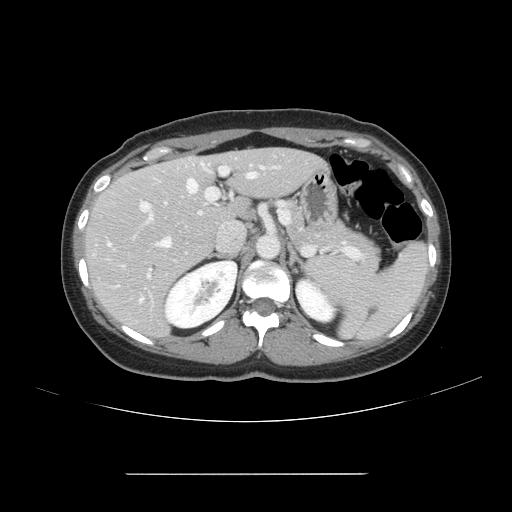
CT scan slice | 512x512 px

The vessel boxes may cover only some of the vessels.
11 hepatic vessel regions are bounded by 246 172 256 178, 261 166 264 168, 139 298 142 301, 199 211 201 213, 220 166 228 174, 157 238 170 246, 201 163 204 166, 107 242 110 245, 205 187 218 200, 187 179 197 192, 140 202 152 221.